CT image
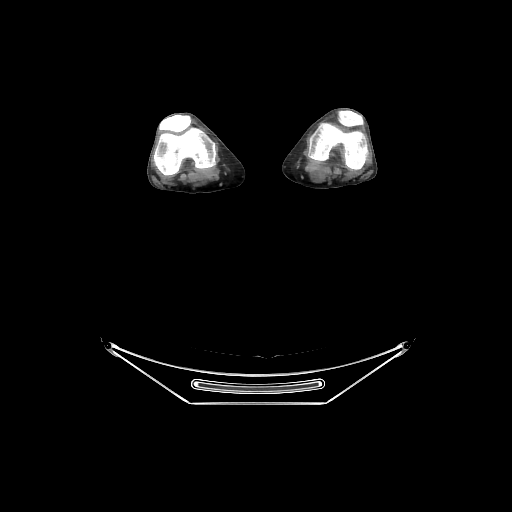

<segmentation>
  <bone>bbox(154, 115, 215, 175); bbox(338, 110, 363, 126); bbox(308, 123, 368, 169)</bone>
</segmentation>